Liver, Image size 512x512, Field of view 472x472 mm, CT

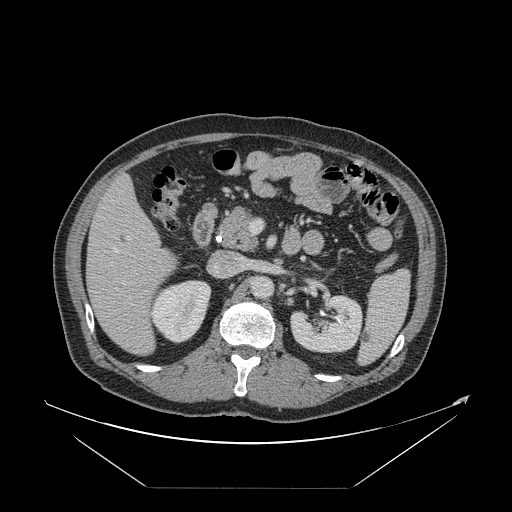 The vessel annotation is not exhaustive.
hepatic_vessel:
  - x1=115, y1=249, x2=116, y2=251
  - x1=127, y1=237, x2=130, y2=239
  - x1=110, y1=262, x2=112, y2=263